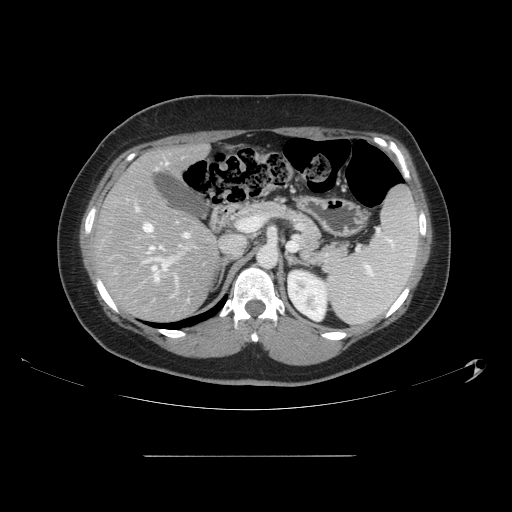 CT
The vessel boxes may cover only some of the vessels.
Hepatic vessel = 144:258:167:271, 148:246:153:253, 152:266:158:281, 143:223:152:231, 136:206:138:211, 159:246:161:248, 183:233:188:237.